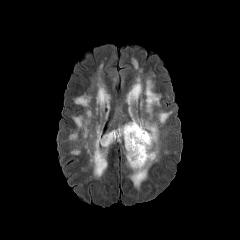
FLAIR MRI.
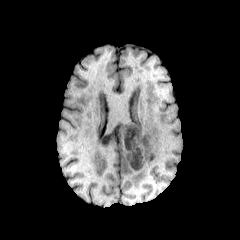
T1-weighted MRI.
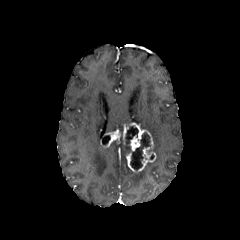
Post-contrast T1-weighted MR image.
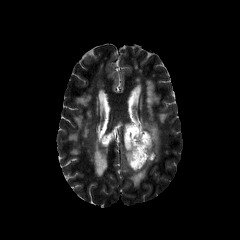
T2-weighted MR.
240x240
{"non-enhancing_tumor_core": ["<box>100,135,113,145</box>", "<box>123,125,138,153</box>", "<box>130,132,150,170</box>"], "enhancing_tumor": ["<box>122,123,156,172</box>", "<box>100,129,120,147</box>"], "edema": ["<box>144,78,161,119</box>", "<box>69,132,77,141</box>", "<box>158,112,172,123</box>", "<box>88,126,107,178</box>", "<box>139,120,160,162</box>", "<box>96,75,109,108</box>", "<box>130,163,153,190</box>", "<box>75,94,90,106</box>", "<box>72,116,90,138</box>", "<box>131,59,137,70</box>", "<box>126,74,142,106</box>"]}